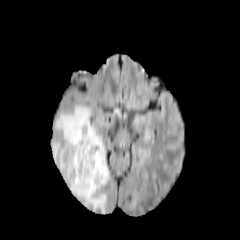
FLAIR MRI.
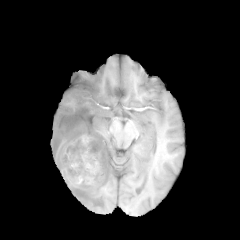
Same slice, T1-weighted magnetic resonance.
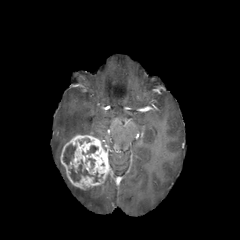
Same slice, post-contrast T1-weighted MRI.
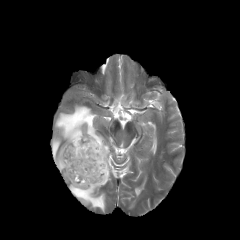
T2-weighted MR.
Head
Non-enhancing tumor core: bounding box bbox(68, 164, 102, 182); bbox(62, 144, 75, 165); bbox(88, 145, 97, 153).
Edema: bounding box bbox(51, 104, 109, 211).
Enhancing tumor: bounding box bbox(60, 133, 109, 189).